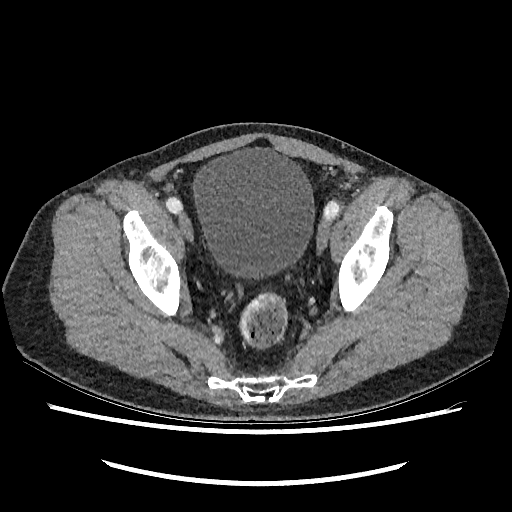
Pelvis. CT image. <segmentation>
  <urinary_bladder>[193,147,314,279]</urinary_bladder>
</segmentation>